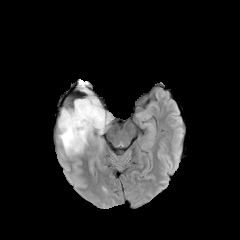
FLAIR MR.
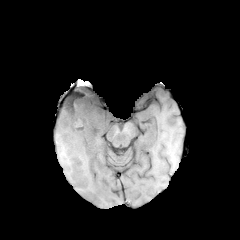
T1-weighted MR.
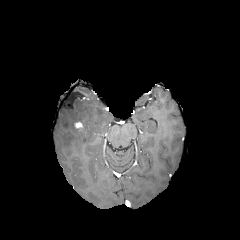
Post-contrast T1-weighted MRI.
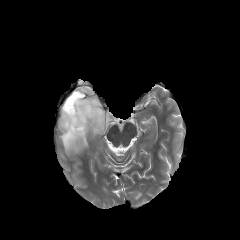
T2-weighted MR.
Brain
Findings:
- edema: 58 100 112 154, 69 86 91 107
- non-enhancing tumor core: 64 92 97 130
- enhancing tumor: 74 122 83 129